CT image | 512x512 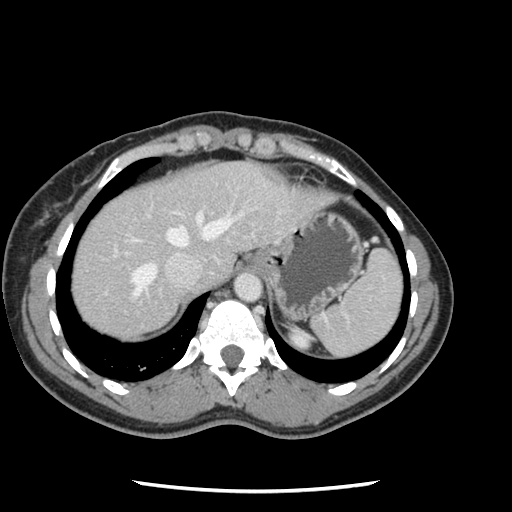 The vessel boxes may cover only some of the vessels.
Annotated regions:
* hepatic vessel: (166, 226, 187, 245), (131, 263, 155, 297), (196, 213, 231, 238)